CT image. Slice index 630. 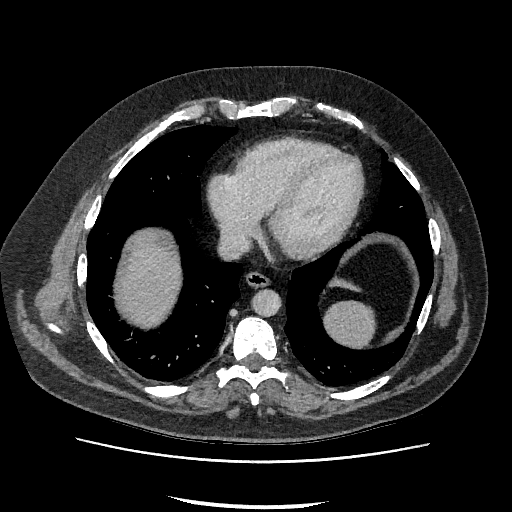
Liver at <box>330,281,357,290</box>, <box>119,232,179,324</box>.